FLAIR MRI.
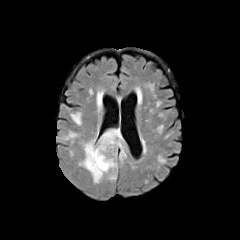
T1-weighted MR.
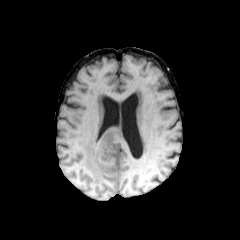
Post-contrast T1-weighted magnetic resonance.
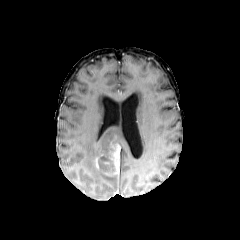
T2-weighted MR image.
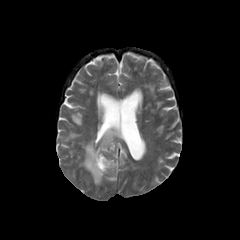
Head
Edema: bounding box x1=63, y1=131, x2=79, y2=143; x1=97, y1=103, x2=101, y2=121; x1=79, y1=127, x2=127, y2=183.
Enhancing tumor: bounding box x1=104, y1=144, x2=120, y2=178.
Non-enhancing tumor core: bounding box x1=97, y1=141, x2=118, y2=173.